FLAIR MRI.
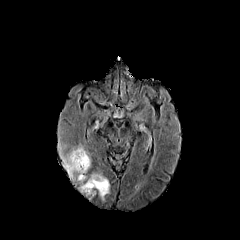
T1-weighted MR image.
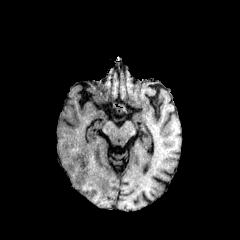
Post-contrast T1-weighted MR.
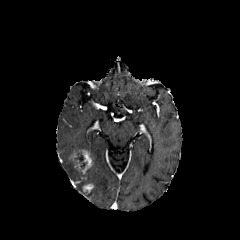
T2-weighted magnetic resonance.
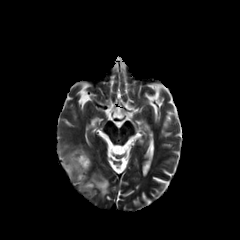
Head
Enhancing tumor: (x1=77, y1=149, x2=94, y2=172), (x1=82, y1=183, x2=93, y2=194).
Edema: (x1=62, y1=151, x2=110, y2=199).